Image width 240 mm
FLAIR MR.
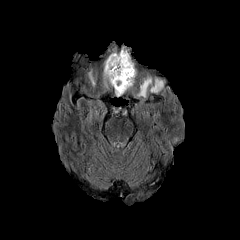
T1-weighted MR image.
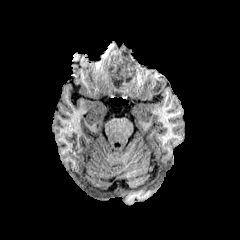
Post-contrast T1-weighted MR image.
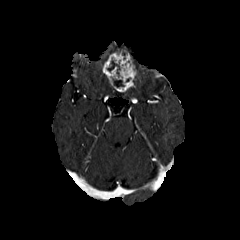
T2-weighted MR.
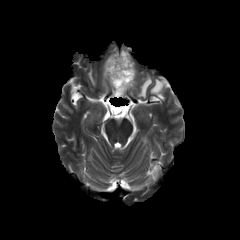
Enhancing tumor = bbox(102, 46, 138, 94).
Non-enhancing tumor core = bbox(113, 80, 124, 87).
Edema = bbox(88, 70, 95, 86); bbox(150, 79, 165, 93); bbox(138, 76, 152, 98).